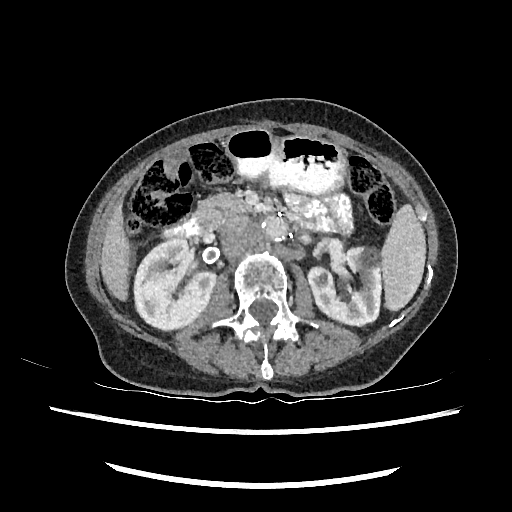
Liver. CT slice.
2 kidney regions are bounded by left=308, top=248, right=380, bottom=324; left=134, top=239, right=215, bottom=329. The liver is located at left=101, top=203, right=129, bottom=298.